FLAIR MR.
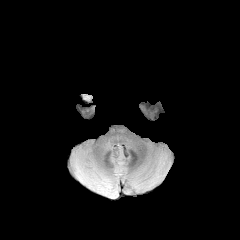
T1-weighted MR image.
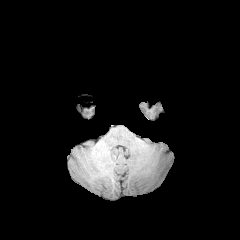
Post-contrast T1-weighted MR image.
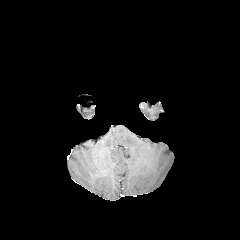
T2-weighted MR image.
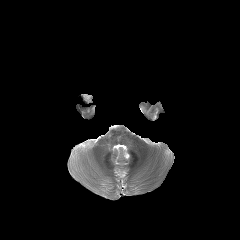
Head
edema: [102,180,111,192]